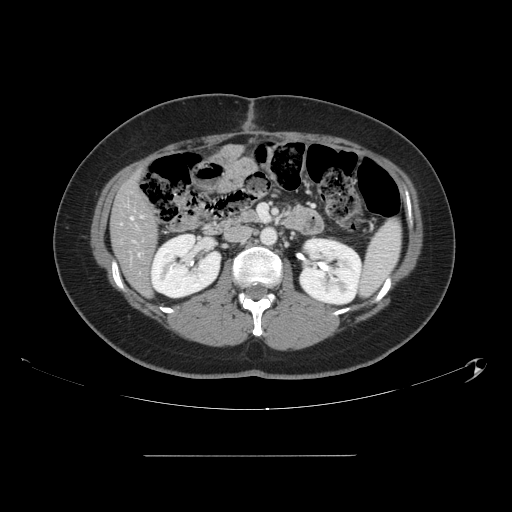 Computed tomography; Abdomen
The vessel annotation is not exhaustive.
The hepatic vessel appears at x1=131, y1=217, x2=132, y2=219.